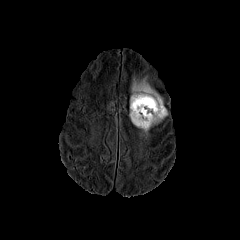
FLAIR MRI.
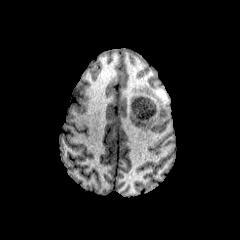
Same slice, T1-weighted MR image.
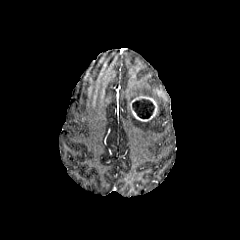
Same slice, post-contrast T1-weighted MR.
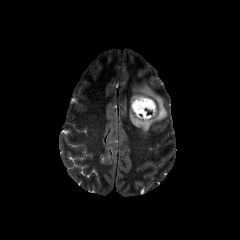
T2-weighted magnetic resonance of the same slice.
Head; 240x240
<segmentation>
  <enhancing_tumor>(x1=130, y1=96, x2=157, y2=121)</enhancing_tumor>
  <non-enhancing_tumor_core>(x1=132, y1=98, x2=154, y2=118)</non-enhancing_tumor_core>
  <edema>(x1=129, y1=78, x2=167, y2=132)</edema>
</segmentation>